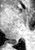 MRI. Hippocampus. {"posterior_hippocampus": ["bbox=[8, 40, 18, 44]"]}